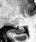
Hippocampus. MR.
Posterior hippocampus = region(11, 27, 24, 34).